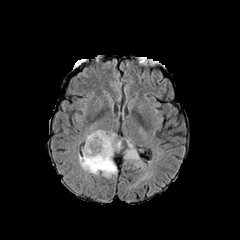
FLAIR magnetic resonance.
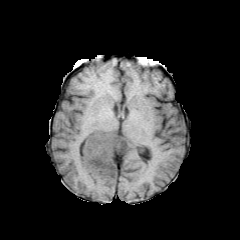
T1-weighted MRI.
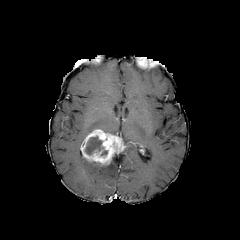
Post-contrast T1-weighted MR image of the same slice.
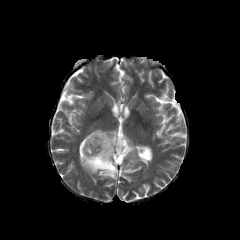
T2-weighted MR.
Image size 240x240, Head
Enhancing tumor: bounding box {"x1": 80, "y1": 129, "x2": 125, "y2": 166}.
Non-enhancing tumor core: bounding box {"x1": 86, "y1": 137, "x2": 101, "y2": 154}.
Edema: bounding box {"x1": 124, "y1": 139, "x2": 141, "y2": 164}, {"x1": 78, "y1": 155, "x2": 117, "y2": 178}.